CT. Abdomen. 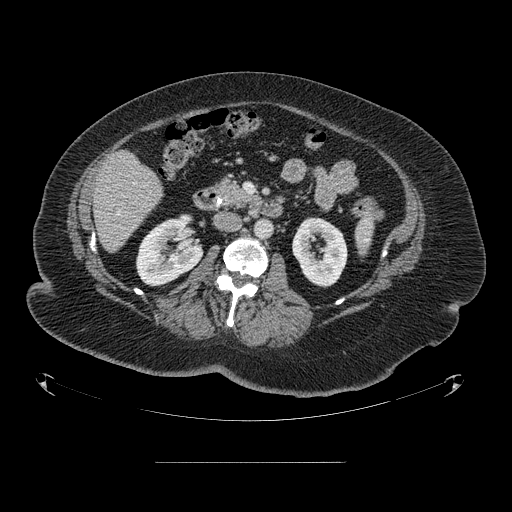 Pancreas: <box>211,179,257,208</box>.